CT slice. Field of view 335 mm wide, 1.00 mm slice spacing.
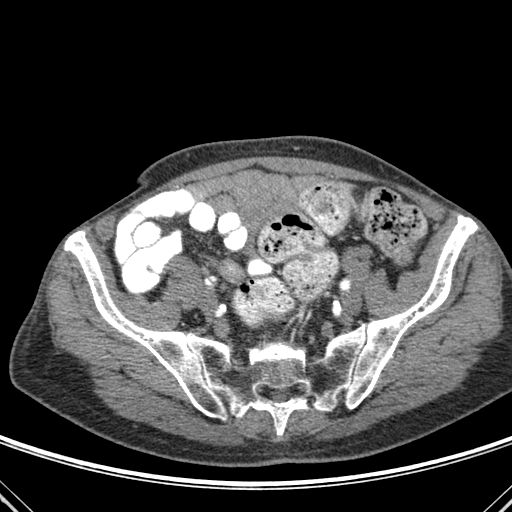

Bone: bounding box region(64, 215, 477, 435).